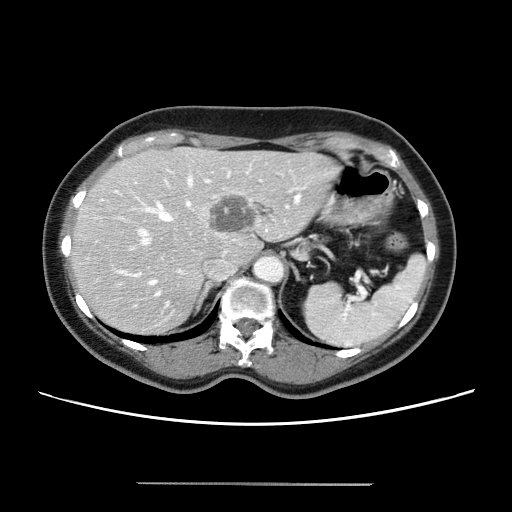

CT scan slice

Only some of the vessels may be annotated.
<segmentation>
  <liver_tumor>212,195,255,231</liver_tumor>
  <hepatic_vessel>131,274,135,276; 157,204,170,220; 151,280,155,283; 187,202,189,205; 295,195,299,201; 188,178,191,183; 140,230,148,243</hepatic_vessel>
</segmentation>